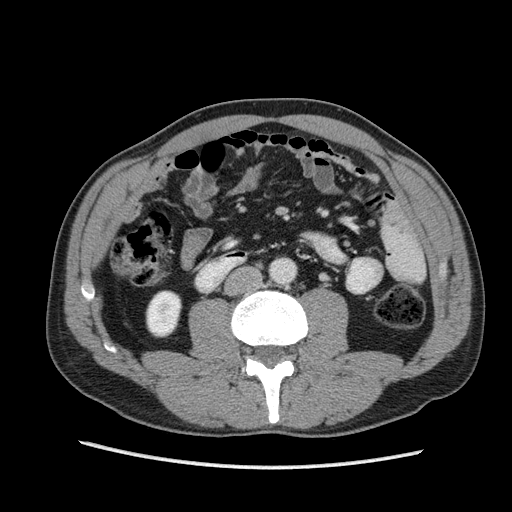 Computed tomography

Kidney — [x1=148, y1=292, x2=179, y2=335].